FLAIR MRI.
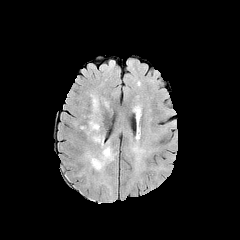
T1-weighted MR image.
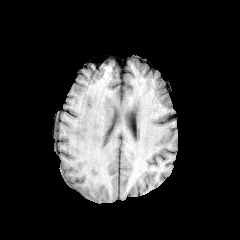
Post-contrast T1-weighted MRI.
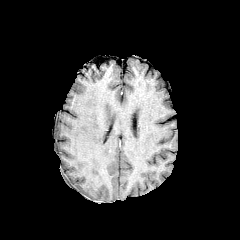
T2-weighted MR.
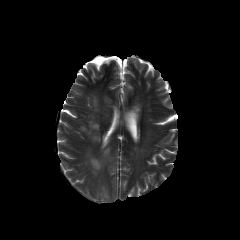
- edema: box(102, 146, 111, 156); box(92, 135, 100, 143); box(89, 120, 99, 132); box(92, 96, 98, 111); box(92, 158, 100, 169)